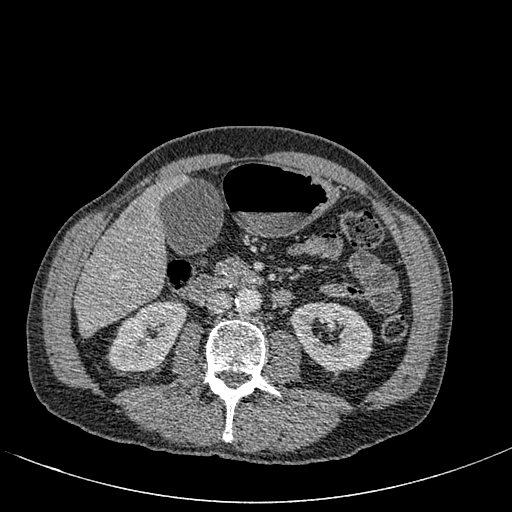

512x512 px, Computed tomography, Liver

Kidney at x1=109, y1=301, x2=186, y2=371; x1=291, y1=299, x2=372, y2=372.
Liver at x1=75, y1=176, x2=187, y2=336.